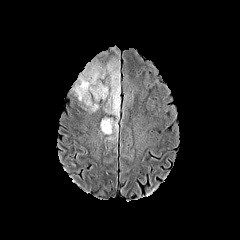
FLAIR MRI.
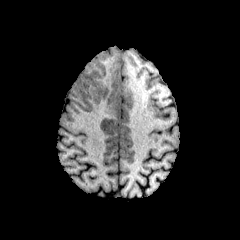
Same slice, T1-weighted MRI.
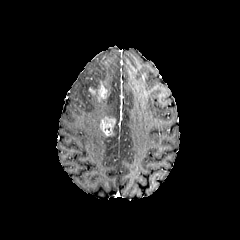
Post-contrast T1-weighted MRI of the same slice.
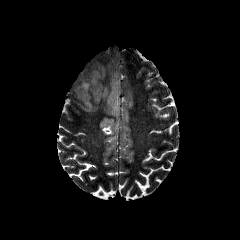
T2-weighted MRI of the same slice.
Head; 240x240
edema: 105,63,120,140; 73,66,105,111 | enhancing tumor: 100,117,115,135; 96,82,107,102